FLAIR MR.
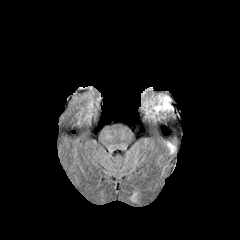
T1-weighted magnetic resonance.
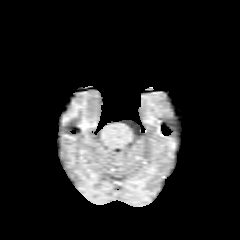
Post-contrast T1-weighted magnetic resonance.
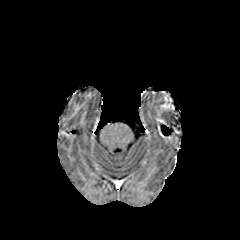
T2-weighted MR image.
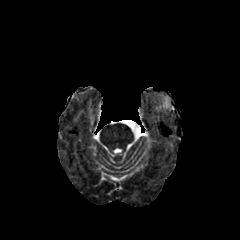
The enhancing tumor is bounded by [155, 95, 173, 112].